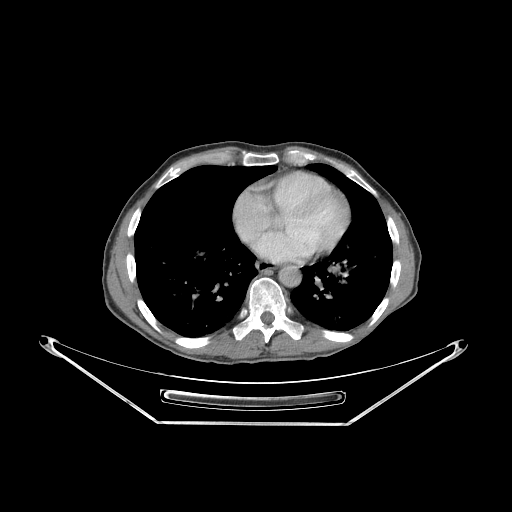
CT image.
- bone: (233,278,302,342), (388,217,398,242), (370,299,388,324), (128,209,140,236), (244,153,278,165), (391,261,400,286), (323,331,352,341), (127,254,135,281), (176,337,208,347), (138,300,159,330), (156,168,178,187)
- lung: (291,164,392,330), (134,165,275,336)